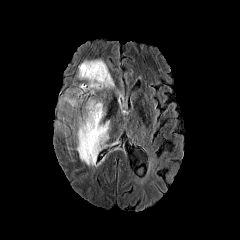
FLAIR magnetic resonance.
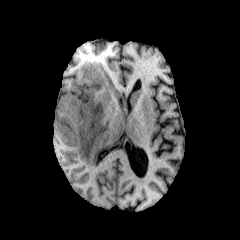
T1-weighted MR of the same slice.
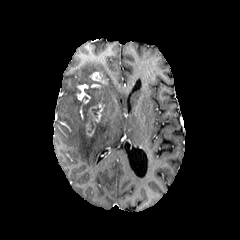
Post-contrast T1-weighted MR.
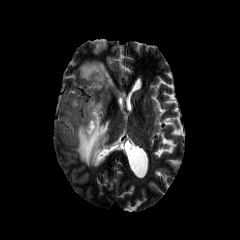
Same slice, T2-weighted magnetic resonance.
Brain
2 non-enhancing tumor core regions are located at l=73, t=88, r=88, b=103; l=79, t=78, r=105, b=131. 3 edema regions appear at l=78, t=61, r=114, b=90; l=57, t=89, r=109, b=166; l=59, t=122, r=70, b=137. 4 enhancing tumor regions appear at l=91, t=72, r=107, b=83; l=76, t=84, r=90, b=103; l=90, t=103, r=104, b=122; l=86, t=120, r=94, b=134.